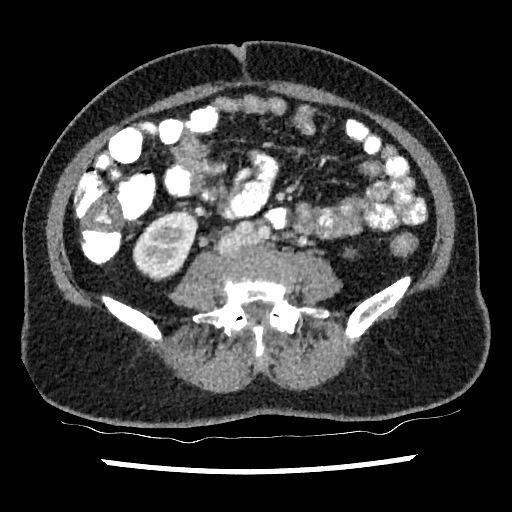

Computed tomography.
The kidney is located at (134, 213, 196, 276).